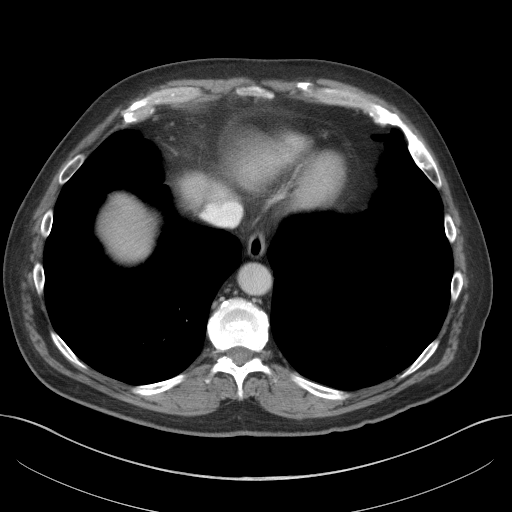

512x512 | CT image
The liver is bounded by bbox=[99, 195, 155, 263].